FLAIR MR.
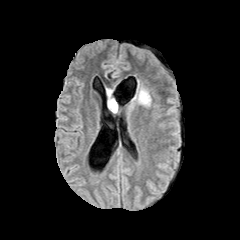
T1-weighted MRI.
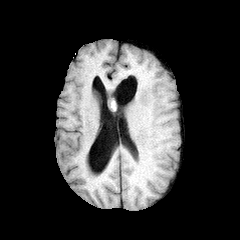
Post-contrast T1-weighted MRI.
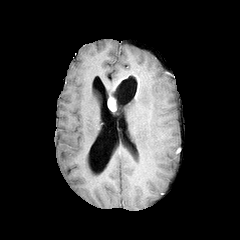
T2-weighted MR.
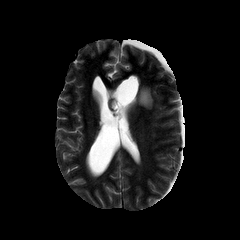
Head
edema: [113, 78, 151, 113], [106, 88, 113, 98] | enhancing tumor: [108, 96, 116, 111]